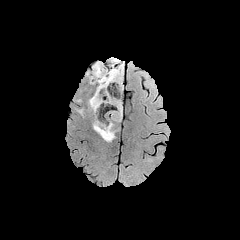
FLAIR MR image.
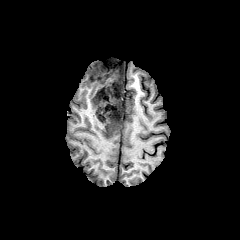
T1-weighted magnetic resonance.
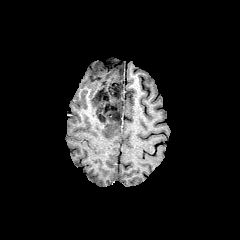
Post-contrast T1-weighted MR image.
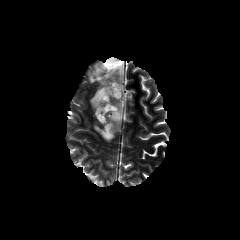
T2-weighted MRI.
Brain; Image size 240x240
non-enhancing tumor core: x1=94, y1=88, x2=105, y2=107; x1=111, y1=108, x2=121, y2=120; x1=92, y1=61, x2=122, y2=93 | edema: x1=88, y1=72, x2=122, y2=114; x1=93, y1=110, x2=122, y2=141; x1=87, y1=62, x2=102, y2=83